FLAIR magnetic resonance.
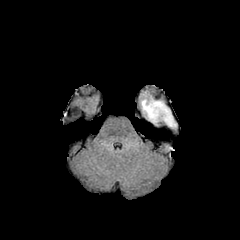
T1-weighted MR.
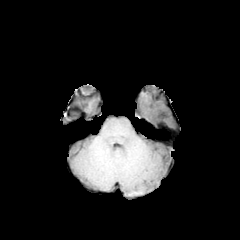
Post-contrast T1-weighted MR image.
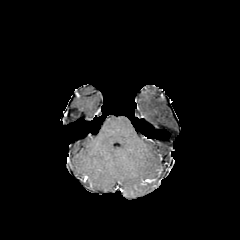
T2-weighted MRI.
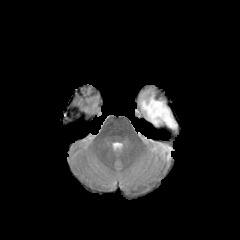
Head, 240x240 px
* edema: rect(139, 92, 177, 129)